MRI slice

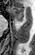
* anterior hippocampus: bbox=[11, 6, 23, 21]